FLAIR MRI.
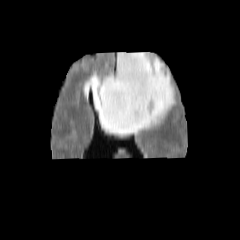
T1-weighted MR.
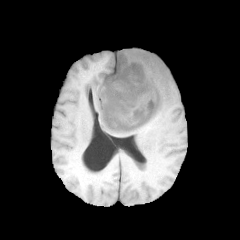
Post-contrast T1-weighted magnetic resonance.
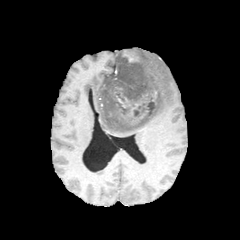
T2-weighted MR image.
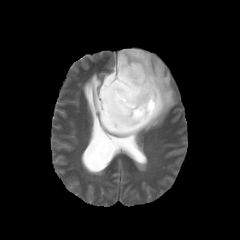
Head; 240x240 px
non-enhancing_tumor_core:
  - 107:48:158:127
edema:
  - 90:48:176:135